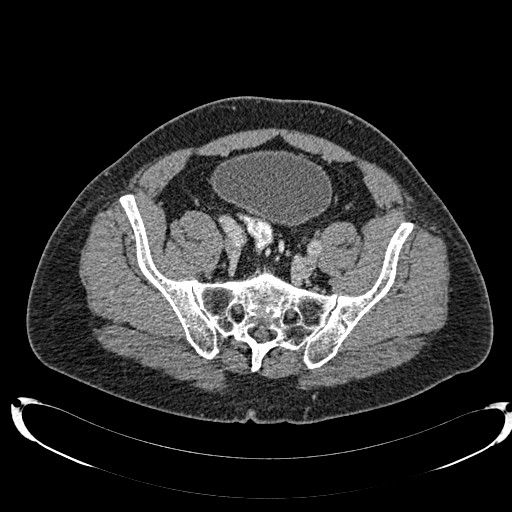

CT scan slice
Urinary bladder: (left=212, top=150, right=332, bottom=226).